Computed tomography.
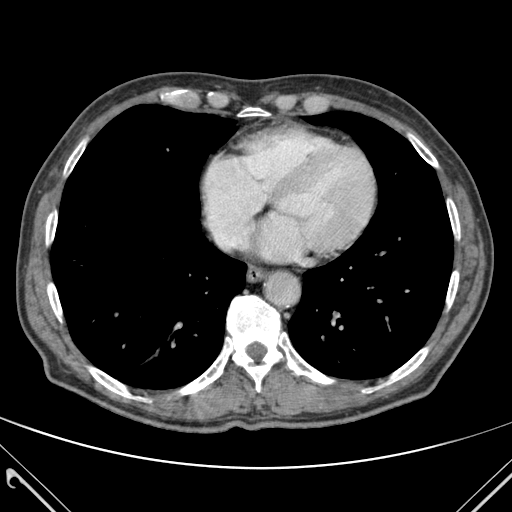
{"lung": ["50,104,246,388", "288,111,453,379"], "bone": ["46,207,57,246", "387,348,427,384", "64,142,85,172", "446,271,458,307", "47,281,61,322", "89,367,140,399", "238,108,270,116", "409,135,437,166", "180,295,333,394", "447,200,459,237"]}